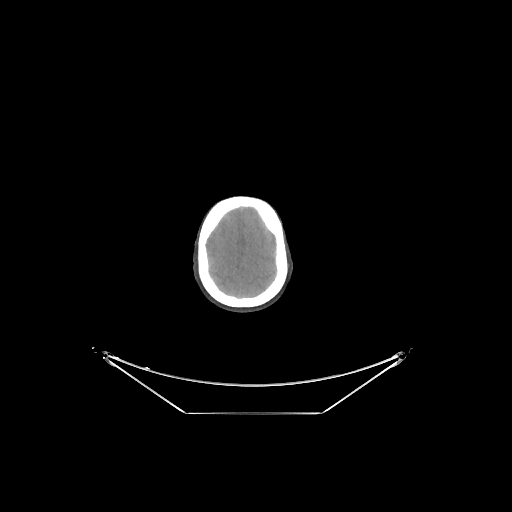
Computed tomography | Brain
<segmentation>
  <brain>box=[206, 207, 276, 297]</brain>
</segmentation>